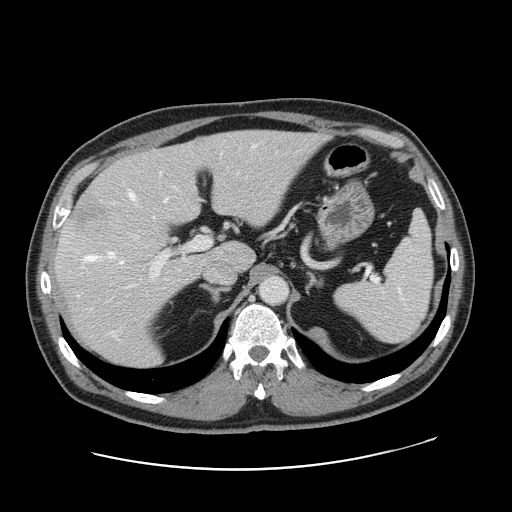

CT; Liver
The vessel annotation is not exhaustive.
The liver tumor is located at box(71, 207, 102, 228). 15 hepatic vessel regions are located at box(220, 151, 222, 153); box(180, 232, 211, 261); box(164, 197, 167, 201); box(108, 251, 114, 257); box(153, 216, 155, 217); box(129, 191, 136, 200); box(129, 284, 134, 285); box(252, 143, 258, 148); box(197, 198, 200, 200); box(172, 186, 176, 187); box(117, 259, 123, 263); box(84, 255, 100, 260); box(150, 245, 176, 276); box(131, 234, 137, 237); box(215, 205, 229, 213).